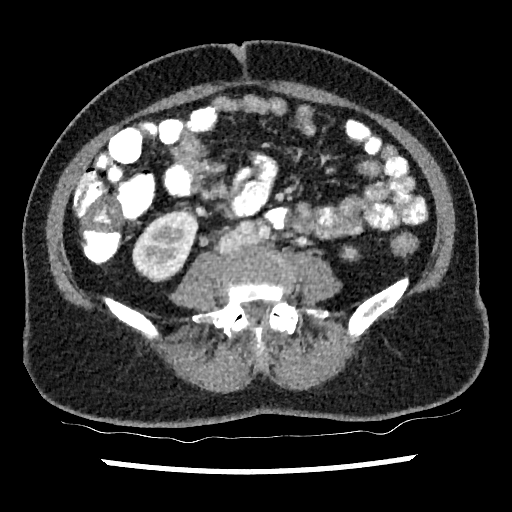

CT scan slice.
kidney:
  - (133,212,196,278)